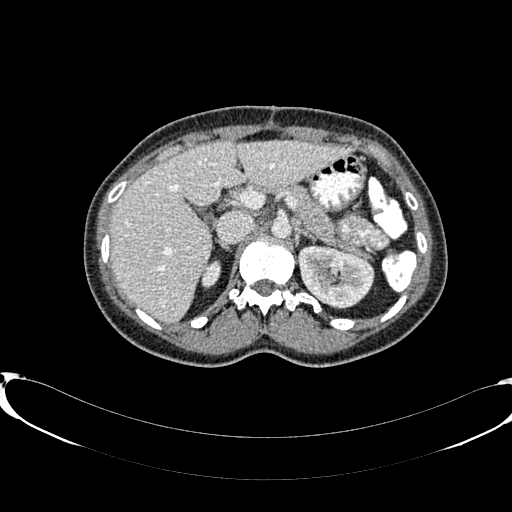

CT image; 512x512 px
{
  "kidney": [
    "x1=300, y1=247, x2=372, y2=306",
    "x1=204, y1=266, x2=218, y2=284"
  ],
  "liver": [
    "x1=109, y1=141, x2=349, y2=322"
  ]
}